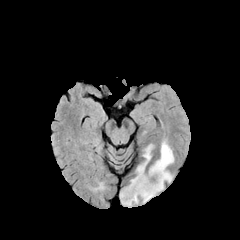
FLAIR MRI.
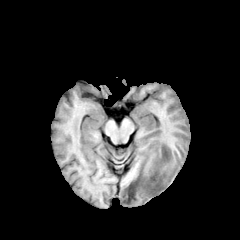
T1-weighted magnetic resonance.
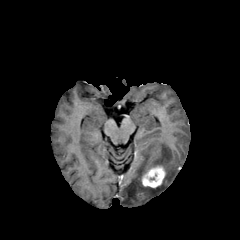
Post-contrast T1-weighted magnetic resonance.
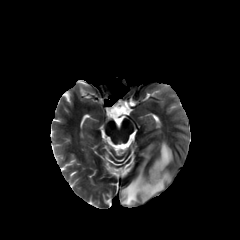
T2-weighted MR.
Brain | 240x240
The enhancing tumor is located at left=138, top=165, right=166, bottom=188. The non-enhancing tumor core appears at left=132, top=179, right=153, bottom=192. The edema lies within left=120, top=141, right=174, bottom=204.